Slice 268 of 410, Liver, Field of view 365 mm wide, 1.50 mm slice spacing, CT

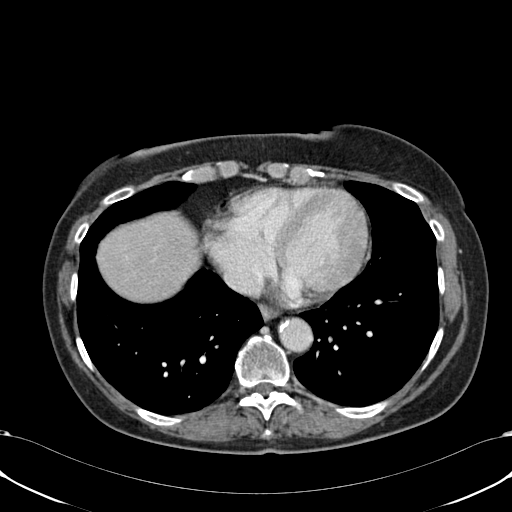

Segmented structures:
- liver: (left=98, top=217, right=193, bottom=299)